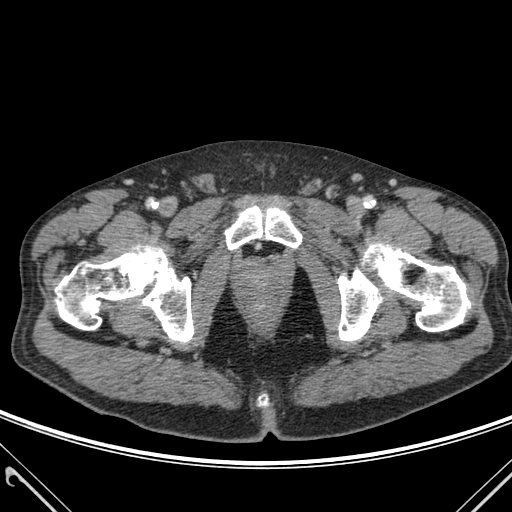 CT scan slice, 512x512 px
4 bone regions are located at x1=55 y1=246 x2=193 y2=341, x1=338 y1=244 x2=470 y2=340, x1=259 y1=397 x2=267 y2=404, x1=225 y1=206 x2=301 y2=249.